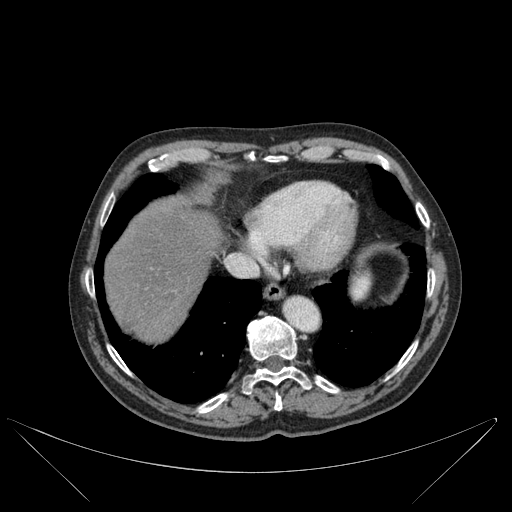
CT scan slice
hepatic lesion: x1=163, y1=292, x2=177, y2=303 | lung: x1=94, y1=173, x2=261, y2=403; x1=313, y1=243, x2=426, y2=386; x1=368, y1=165, x2=418, y2=228 | liver: x1=105, y1=205, x2=221, y2=341 | bone: x1=262, y1=157, x2=285, y2=162; x1=85, y1=275, x2=94, y2=295; x1=416, y1=203, x2=429, y2=226; x1=198, y1=394, x2=226, y2=412; x1=316, y1=377, x2=338, y2=392; x1=107, y1=345, x2=130, y2=374; x1=243, y1=365, x2=310, y2=392; x1=247, y1=316, x2=296, y2=360; x1=427, y1=272, x2=435, y2=295; x1=274, y1=394, x2=281, y2=410; x1=393, y1=342, x2=417, y2=373; x1=376, y1=156, x2=388, y2=169; x1=148, y1=160, x2=158, y2=171